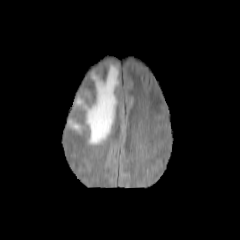
FLAIR MR.
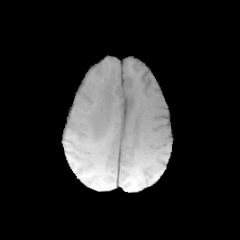
Same slice, T1-weighted MR.
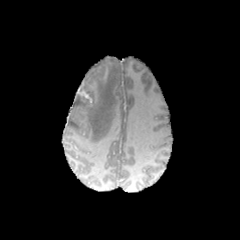
Same slice, post-contrast T1-weighted magnetic resonance.
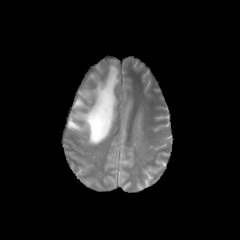
T2-weighted MR image of the same slice.
Brain. Image size 240x240.
edema: 67, 64, 118, 144 | non-enhancing tumor core: 77, 86, 95, 105